Slice 22/155. Field of view 240 mm wide, 1.00 mm slice spacing. Brain.
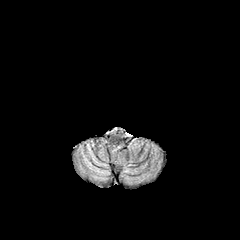
FLAIR magnetic resonance.
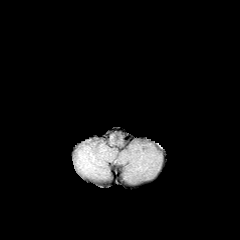
T1-weighted MR image.
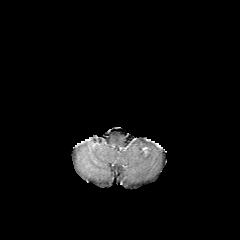
Post-contrast T1-weighted MRI.
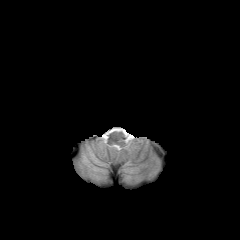
Same slice, T2-weighted magnetic resonance.
edema: [81,142,139,177]